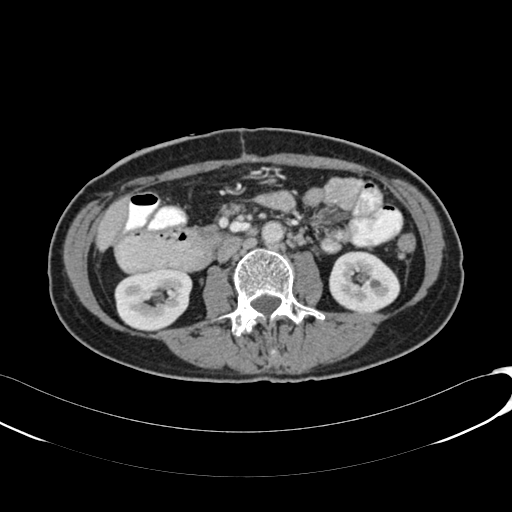

CT image.

Liver at [97, 199, 125, 249].
Kidney at [330, 252, 398, 312], [115, 269, 185, 329].